Abdomen, Field of view 407x407 mm, Computed tomography 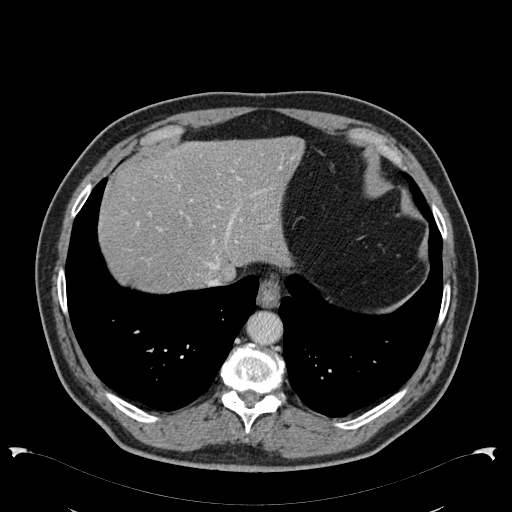

The liver is located at region(100, 137, 305, 290).